MR, Heart, Image size 320x320 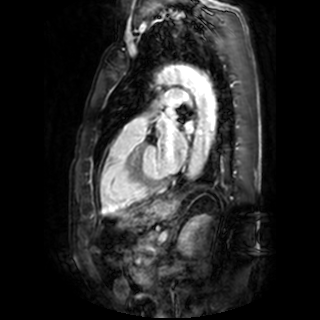 {
  "left_atrium": [
    "[185, 122, 193, 132]",
    "[156, 118, 187, 171]",
    "[167, 109, 177, 118]"
  ]
}